FLAIR MRI.
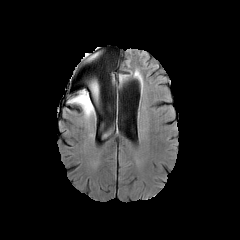
T1-weighted MRI.
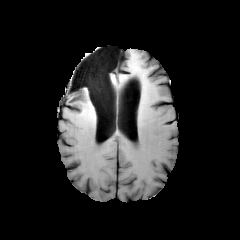
Post-contrast T1-weighted MR image.
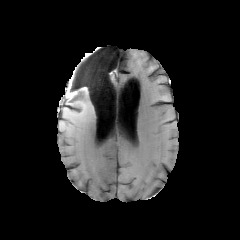
T2-weighted MRI.
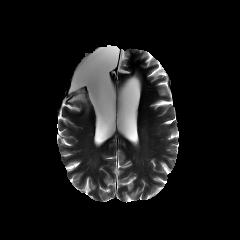
240x240 px.
<segmentation>
  <edema>bbox(67, 78, 99, 118)</edema>
  <non-enhancing_tumor_core>bbox(90, 91, 99, 104)</non-enhancing_tumor_core>
</segmentation>